Slice index 25; CT scan slice

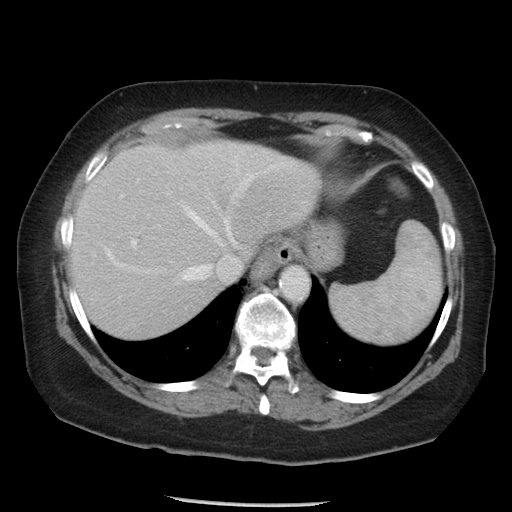 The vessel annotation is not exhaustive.
11 hepatic vessel regions appear at l=104, t=247, r=149, b=272; l=176, t=282, r=178, b=283; l=217, t=239, r=223, b=245; l=179, t=200, r=182, b=202; l=231, t=174, r=253, b=198; l=211, t=201, r=216, b=207; l=182, t=264, r=211, b=279; l=184, t=206, r=215, b=234; l=222, t=216, r=235, b=244; l=120, t=194, r=123, b=197; l=131, t=239, r=136, b=247.